Slice 97/155.
FLAIR MR image.
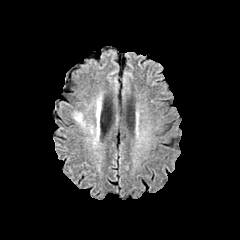
T1-weighted MR image.
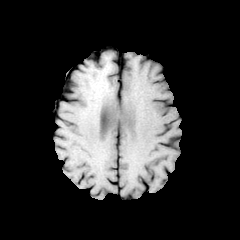
Post-contrast T1-weighted MRI.
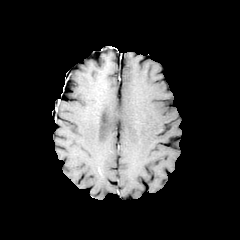
T2-weighted magnetic resonance.
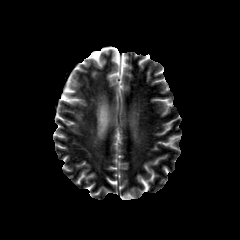
2 edema regions appear at x1=76 y1=114 x2=85 y2=126, x1=95 y1=100 x2=100 y2=135.